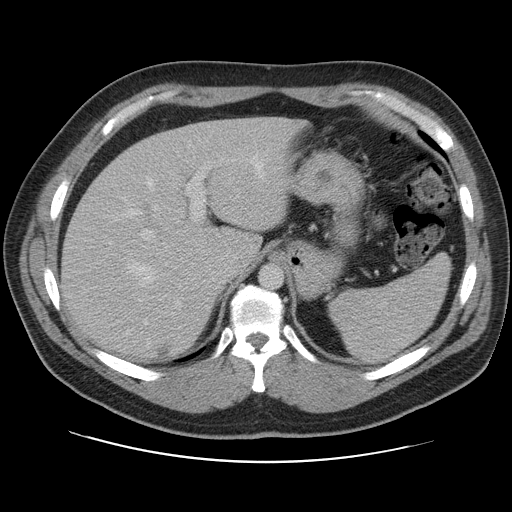
512x512 | Abdomen | CT image
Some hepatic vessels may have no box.
15 hepatic vessel regions are bounded by {"x1": 188, "y1": 141, "x2": 190, "y2": 146}, {"x1": 141, "y1": 229, "x2": 153, "y2": 239}, {"x1": 222, "y1": 228, "x2": 224, "y2": 230}, {"x1": 235, "y1": 189, "x2": 238, "y2": 192}, {"x1": 148, "y1": 267, "x2": 150, "y2": 269}, {"x1": 237, "y1": 194, "x2": 238, "y2": 196}, {"x1": 186, "y1": 161, "x2": 209, "y2": 221}, {"x1": 128, "y1": 262, "x2": 145, "y2": 272}, {"x1": 140, "y1": 274, "x2": 152, "y2": 286}, {"x1": 143, "y1": 319, "x2": 147, "y2": 324}, {"x1": 178, "y1": 176, "x2": 183, "y2": 178}, {"x1": 232, "y1": 219, "x2": 236, "y2": 222}, {"x1": 155, "y1": 230, "x2": 157, "y2": 231}, {"x1": 179, "y1": 259, "x2": 181, "y2": 260}, {"x1": 192, "y1": 285, "x2": 197, "y2": 288}. The liver tumor is bounded by {"x1": 157, "y1": 348, "x2": 169, "y2": 357}.